Head | Slice 46/155 | Field of view 240x240 mm | 240x240 px
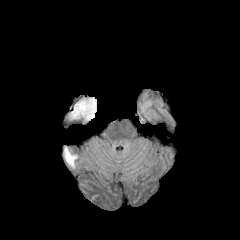
FLAIR MR.
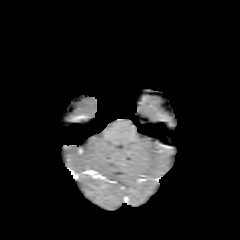
T1-weighted MRI.
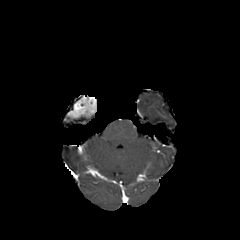
Same slice, post-contrast T1-weighted MR image.
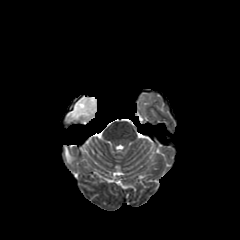
T2-weighted MR of the same slice.
Enhancing tumor: 68,97,96,119.
Edema: 64,147,76,166.